FLAIR MR.
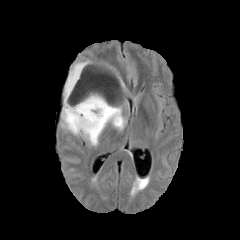
T1-weighted MR.
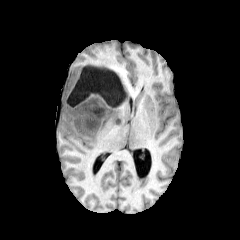
Post-contrast T1-weighted MR.
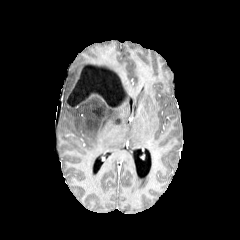
T2-weighted magnetic resonance.
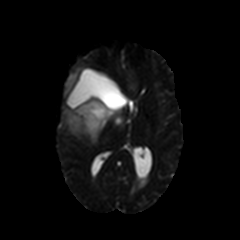
Head
Edema: bounding box (60, 61, 129, 145), (81, 97, 101, 110).
Non-enhancing tumor core: bounding box (71, 70, 122, 128).